CT slice | 512x512 | Slice 183/689

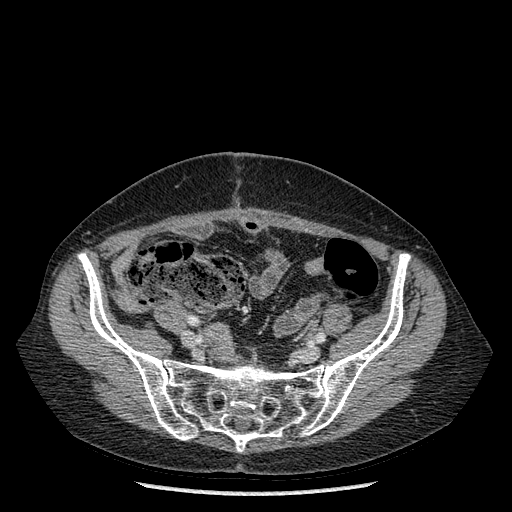 Segmented structures:
• bone: 77:253:410:452